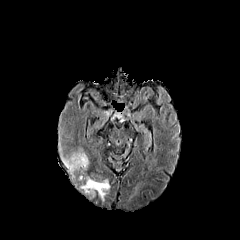
FLAIR MR image.
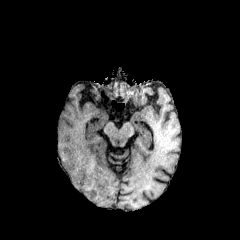
T1-weighted MR image.
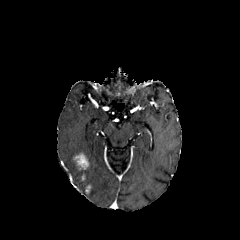
Same slice, post-contrast T1-weighted MR.
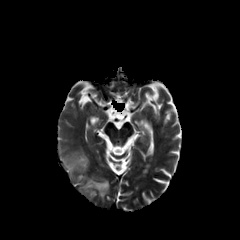
T2-weighted MRI.
Brain
Enhancing tumor at rect(72, 153, 89, 170).
Edema at rect(64, 153, 78, 174); rect(79, 176, 110, 200).